Head; Image size 240x240
FLAIR MR image.
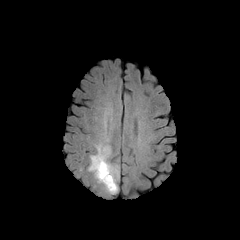
T1-weighted MR image.
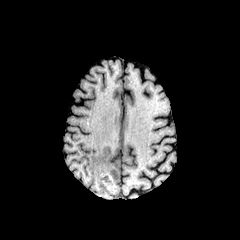
Post-contrast T1-weighted MR.
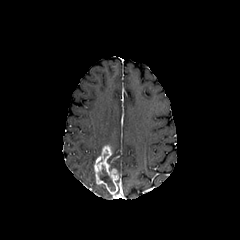
T2-weighted magnetic resonance.
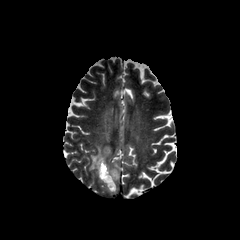
{"enhancing_tumor": ["<bbox>93, 144, 119, 194</bbox>"], "non-enhancing_tumor_core": ["<bbox>99, 165, 115, 190</bbox>"], "edema": ["<bbox>88, 108, 112, 171</bbox>"]}